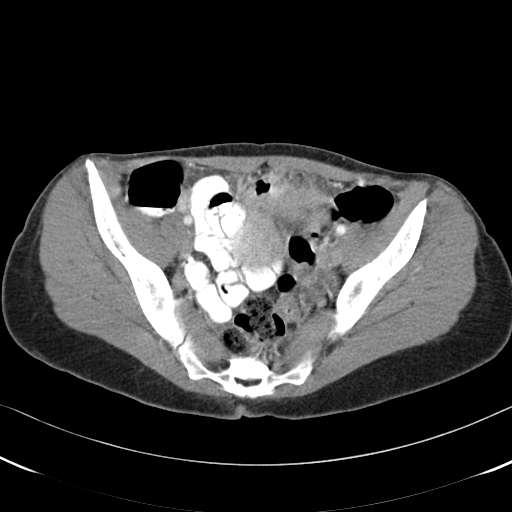

CT
Colon tumor = (244,175,329,219).